CT image

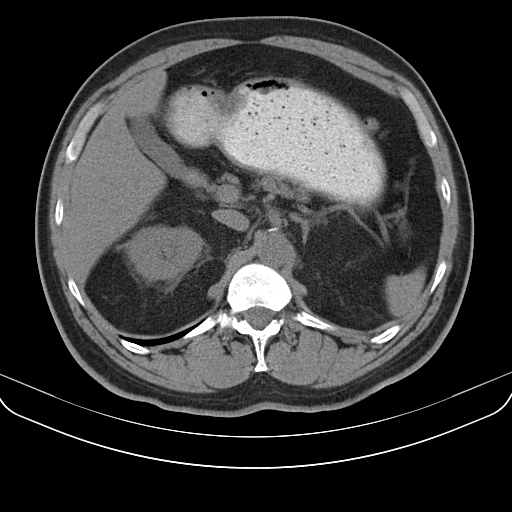
Annotated regions:
• spleen: rect(386, 269, 423, 315)